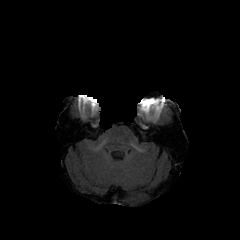
FLAIR magnetic resonance.
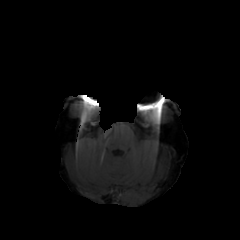
T1-weighted MR image.
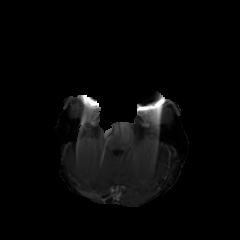
Post-contrast T1-weighted MR of the same slice.
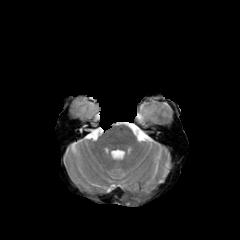
T2-weighted MR image.
2 non-enhancing tumor core regions are located at box(83, 100, 95, 111); box(138, 106, 163, 122). The enhancing tumor appears at box(139, 101, 163, 116).